Field of view 240 mm wide, 1.00 mm slice spacing | Brain | Image size 240x240
FLAIR MR image.
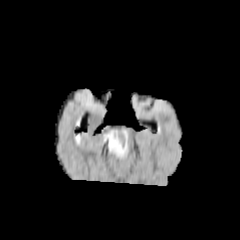
T1-weighted MRI.
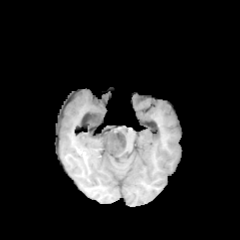
Post-contrast T1-weighted magnetic resonance.
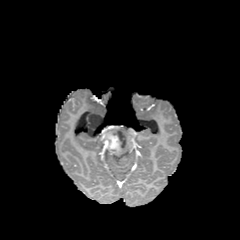
T2-weighted MRI.
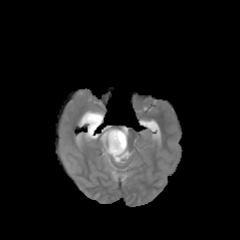
Non-enhancing tumor core: bounding box [85, 112, 104, 139], [112, 127, 127, 151].
Enhancing tumor: bounding box [98, 126, 121, 154].
Edema: bounding box [101, 137, 127, 158], [81, 114, 87, 129].